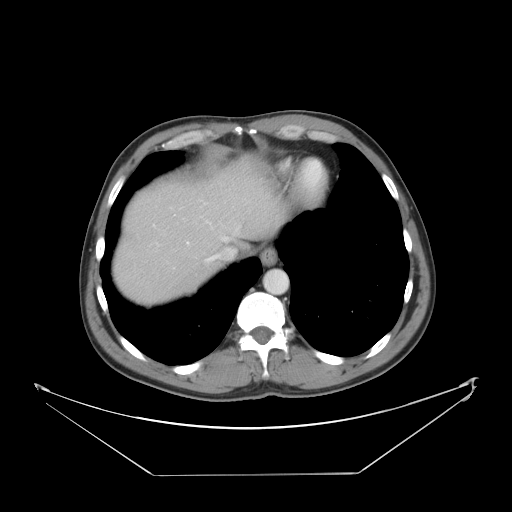

Computed tomography, 512x512
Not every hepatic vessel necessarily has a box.
<segmentation>
  <hepatic_vessel>l=153, t=224, r=155, b=227; l=221, t=237, r=228, b=240; l=207, t=259, r=209, b=260; l=236, t=226, r=240, b=230; l=186, t=242, r=189, b=244; l=156, t=243, r=158, b=245; l=205, t=221, r=210, b=223</hepatic_vessel>
</segmentation>